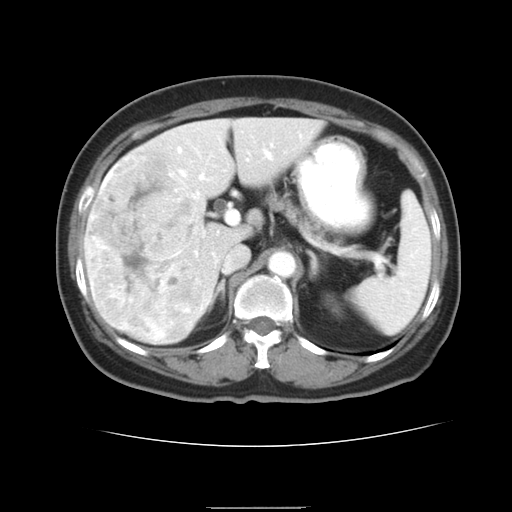

CT slice | Liver

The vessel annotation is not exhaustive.
Hepatic vessel = 181, 170, 185, 174; 177, 148, 180, 152; 299, 135, 300, 137; 270, 144, 272, 146; 264, 151, 270, 158; 199, 174, 204, 179.
Liver tumor = 85, 153, 207, 343.